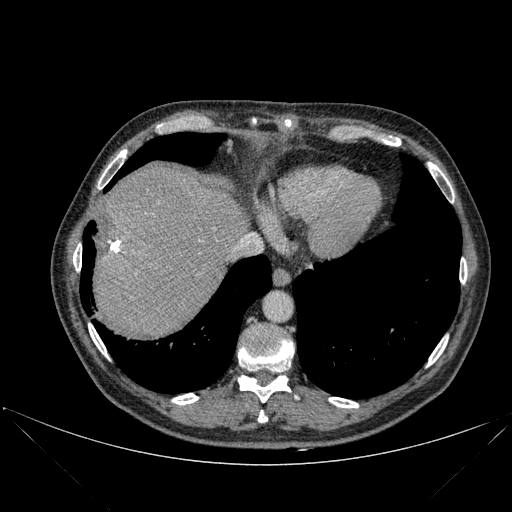 Abdomen, CT

<segmentation>
  <lung>(104,132,224,191), (93,255,271,393), (80,221,95,314), (293,154,461,398)</lung>
  <bone>(73,243,81,271), (460,259,467,283), (98,150,126,189), (238,329,293,371), (172,393,198,404), (427,162,453,197), (88,323,108,358), (427,338,447,366), (257,410,267,423), (329,397,358,407), (238,375,290,402), (383,138,400,146)</bone>
  <liver>(93,168,242,340)</liver>
</segmentation>